MRI slice; Slice 25/35; Medial temporal lobe; Field of view 37 mm wide, 1.00 mm slice spacing
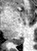

<segmentation>
  <posterior_hippocampus>[x1=8, y1=38, x2=22, y2=44]</posterior_hippocampus>
</segmentation>